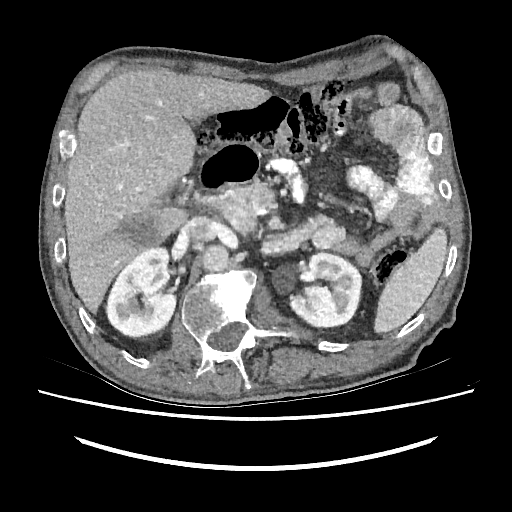 Computed tomography; Abdomen; 512x512
liver lesion: x1=115 y1=213 x2=162 y2=250 | liver: x1=65 y1=70 x2=269 y2=313 | kidney: x1=291 y1=253 x2=360 y2=326, x1=107 y1=248 x2=175 y2=336